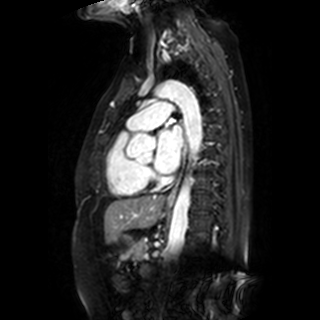 MR image | 320x320 px
Annotated regions:
• left atrium: rect(154, 124, 182, 173)